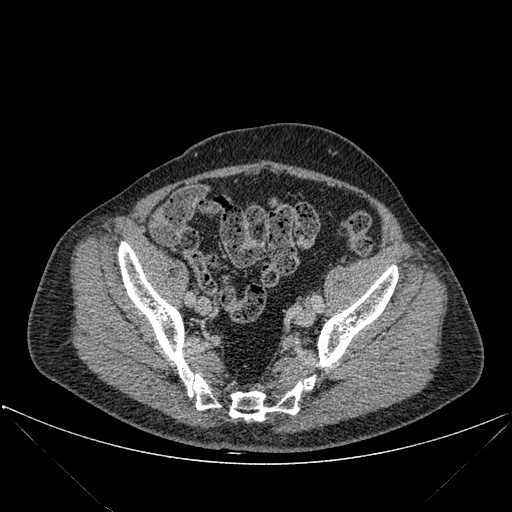 CT scan slice

Annotated regions:
• bone: x1=118, y1=242, x2=220, y2=410; x1=229, y1=375, x2=315, y2=421; x1=317, y1=265, x2=398, y2=367